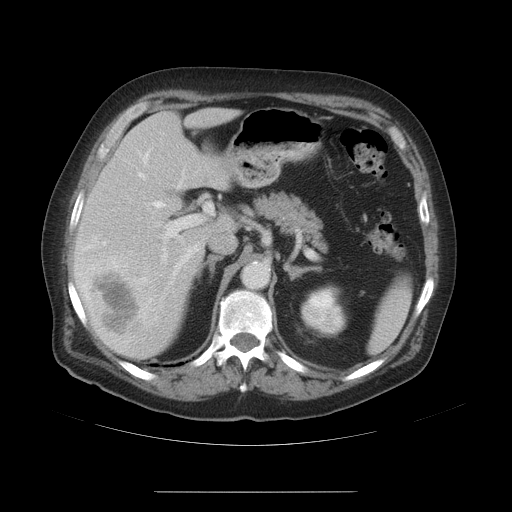
CT; Image size 512x512; Liver

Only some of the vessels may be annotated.
Hepatic vessel: bounding box <box>103,242,105,244</box>, <box>83,246,91,249</box>, <box>173,243,199,274</box>, <box>161,248,167,261</box>, <box>169,282,172,283</box>, <box>178,169,184,187</box>, <box>138,173,145,179</box>, <box>142,149,151,162</box>, <box>161,215,201,244</box>, <box>157,222,161,226</box>, <box>205,204,212,213</box>, <box>94,237,96,242</box>, <box>153,201,164,207</box>.
Liver tumor: bounding box <box>80,261,160,353</box>.